CT | Image width 313 mm | Slice 27 of 32
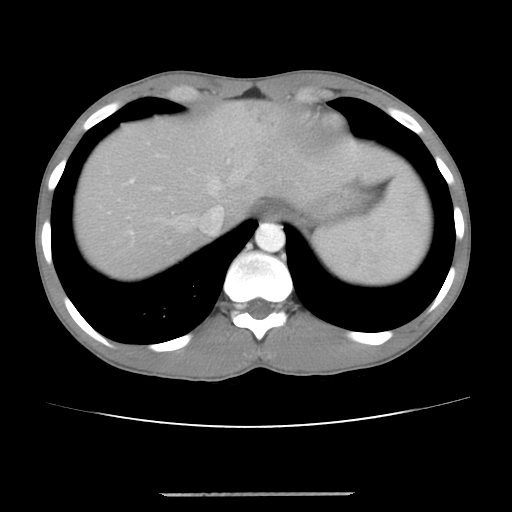
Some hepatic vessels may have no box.
{"liver_tumor": ["251,111,273,124"], "hepatic_vessel": ["172,207,223,232", "230,153,252,180", "206,174,221,195"]}